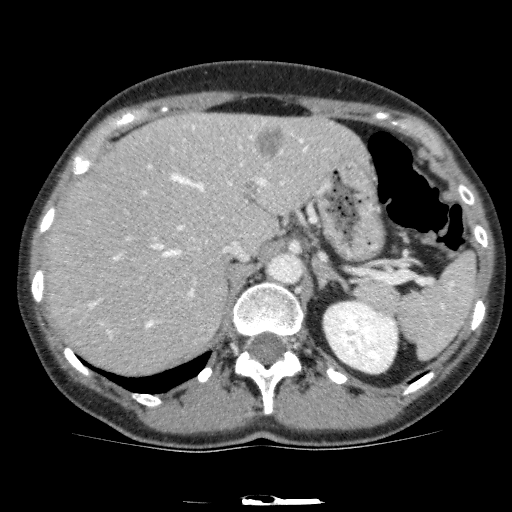

512x512 px | CT
Liver: (45, 113, 371, 371).
Hepatic lesion: (252, 123, 286, 160), (188, 237, 209, 253).
Kidney: (324, 302, 396, 372).